Brain, 240x240
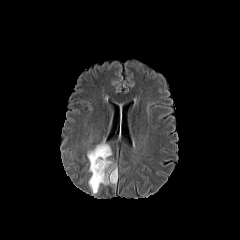
FLAIR magnetic resonance.
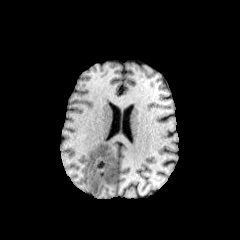
T1-weighted MRI.
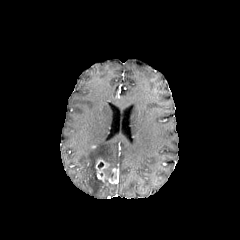
Post-contrast T1-weighted MRI.
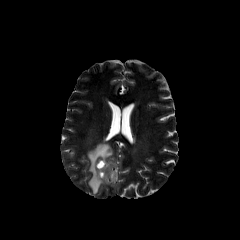
T2-weighted MR image of the same slice.
The non-enhancing tumor core is located at 104:167:113:184. The edema is at 86:140:112:193. 2 enhancing tumor regions appear at 108:169:117:183, 96:160:109:182.